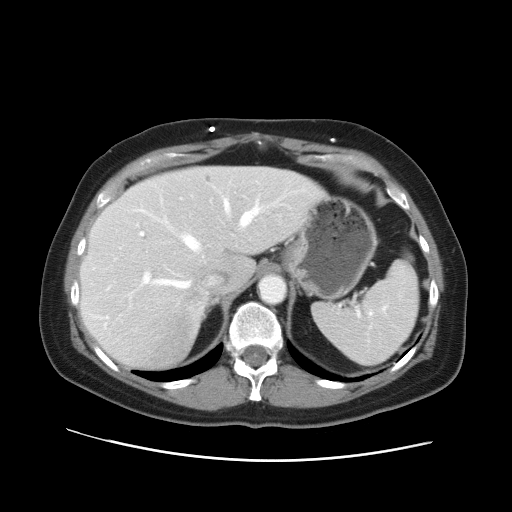
CT image. 512x512 px. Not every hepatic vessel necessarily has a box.
liver tumor: box=[183, 274, 205, 304] | hepatic vessel: box=[178, 232, 201, 252]; box=[132, 206, 174, 231]; box=[239, 197, 267, 229]; box=[136, 224, 137, 225]; box=[141, 272, 183, 288]